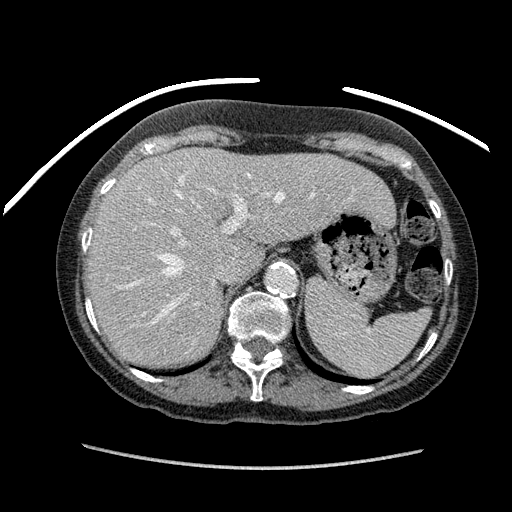
Liver; CT scan slice
Liver: bounding box box(87, 147, 394, 366).